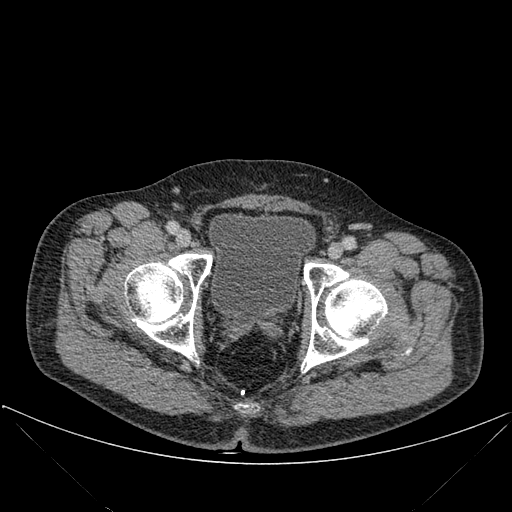 CT
<segmentation>
  <bone>left=236, top=404, right=257, bottom=411; left=301, top=263, right=387, bottom=372; left=125, top=254, right=212, bottom=360</bone>
  <urinary_bladder>left=208, top=212, right=315, bottom=324</urinary_bladder>
</segmentation>